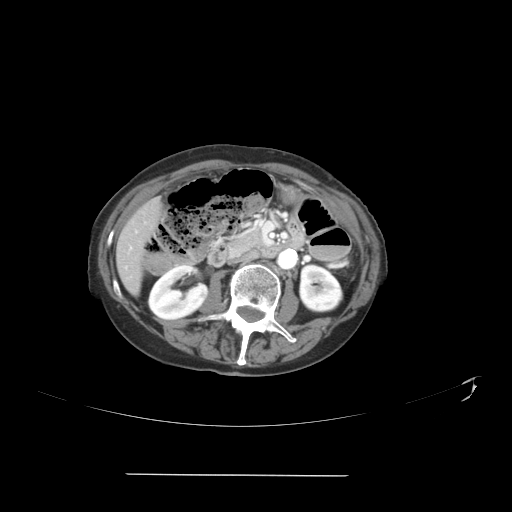 CT slice, Liver
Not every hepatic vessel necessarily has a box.
Hepatic vessel at box(130, 247, 131, 250); box(125, 266, 127, 268).